FLAIR MRI.
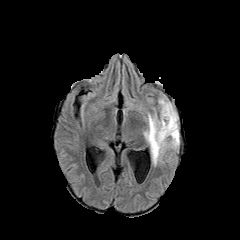
T1-weighted MR image.
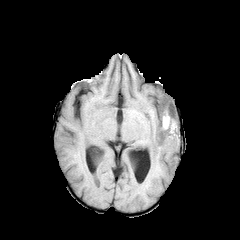
Post-contrast T1-weighted magnetic resonance.
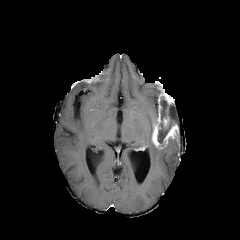
T2-weighted MR image.
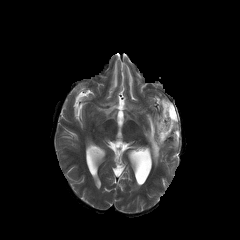
Head.
Findings:
- edema: box(143, 102, 179, 166)
- non-enhancing tumor core: box(156, 99, 177, 143)
- enhancing tumor: box(164, 124, 178, 141); box(158, 93, 173, 110); box(152, 117, 167, 147)